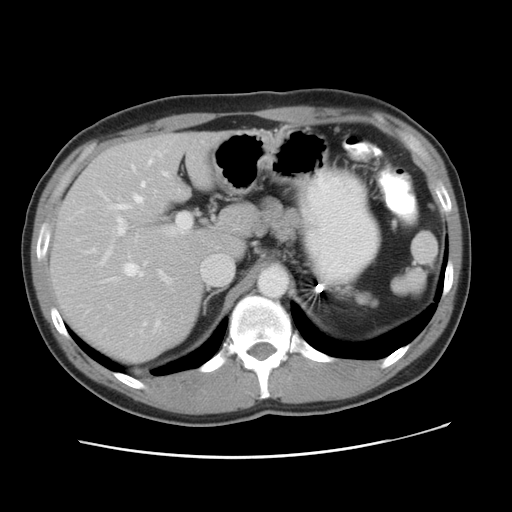
CT scan slice; 512x512

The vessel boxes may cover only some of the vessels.
Segmented structures:
* hepatic vessel: x1=167, y1=224, x2=182, y2=234; x1=158, y1=270, x2=170, y2=282; x1=148, y1=159, x2=151, y2=163; x1=144, y1=262, x2=145, y2=263; x1=201, y1=261, x2=205, y2=273; x1=213, y1=254, x2=217, y2=256; x1=98, y1=181, x2=144, y2=235; x1=143, y1=321, x2=145, y2=324; x1=87, y1=248, x2=96, y2=252; x1=100, y1=246, x2=111, y2=263; x1=131, y1=165, x2=134, y2=169; x1=163, y1=171, x2=167, y2=174; x1=122, y1=261, x2=143, y2=276